Image size 512x512. CT. Slice 475 of 536.
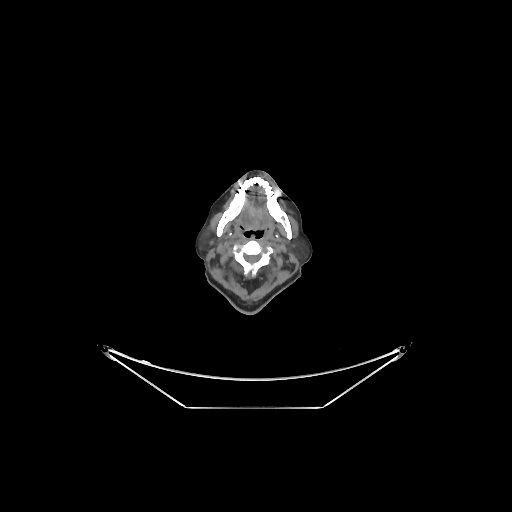
<segmentation>
  <bone>{"x1": 233, "y1": 240, "x2": 272, "y2": 275}, {"x1": 217, "y1": 177, "x2": 291, "y2": 239}</bone>
</segmentation>